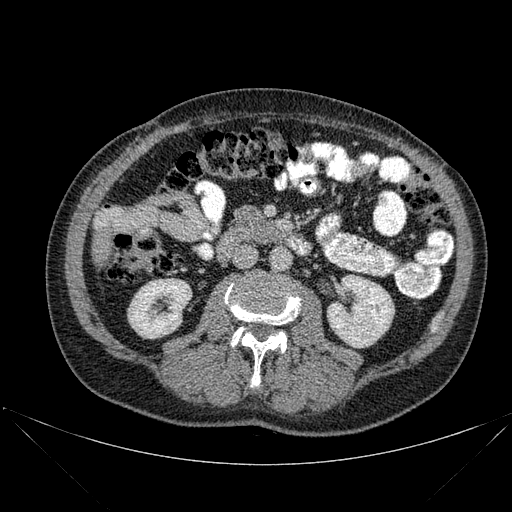

CT slice; 512x512

2 kidney regions are located at box=[128, 279, 191, 338]; box=[327, 275, 394, 347]. 2 bone regions appear at box=[225, 280, 299, 324]; box=[231, 327, 288, 387]. The liver is located at box=[92, 226, 114, 264].